Liver. Slice 30/124. CT slice.

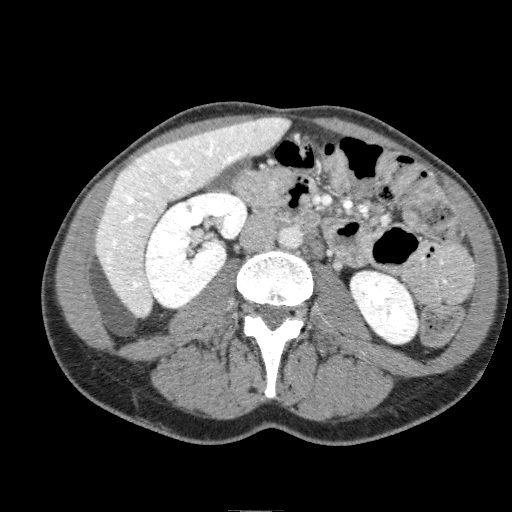
<segmentation>
  <kidney>351, 272, 417, 343; 146, 193, 246, 307</kidney>
  <liver>95, 117, 290, 316</liver>
</segmentation>